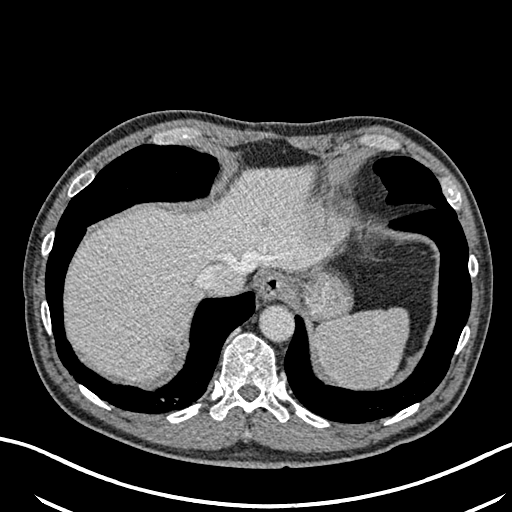 CT
* liver: 64:166:320:380
* liver lesion: 166:340:174:354, 261:219:268:226